CT scan slice

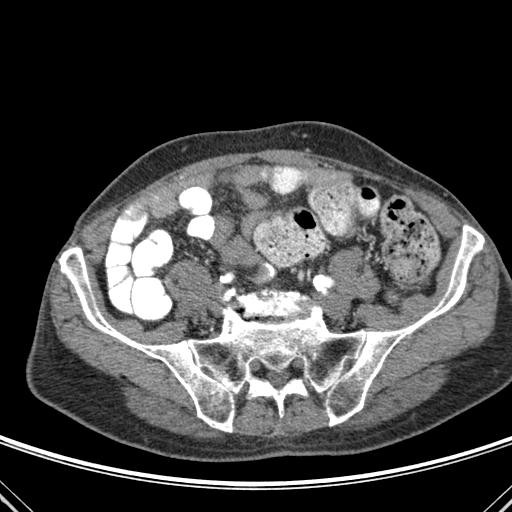 The bone appears at (59,225,484,432).